Slice 16/44 | CT slice 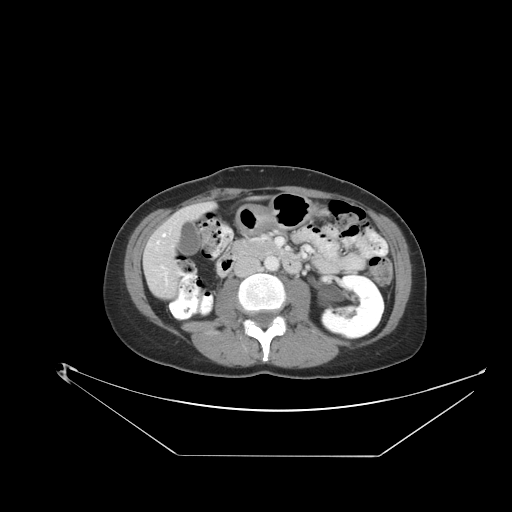 The pancreas is at <box>233,237,291,258</box>.